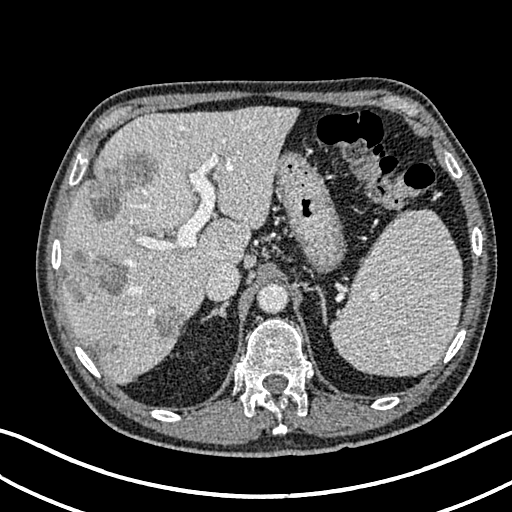 CT scan slice | 512x512
Findings:
• focal liver lesion: (x1=94, y1=341, x2=115, y2=354), (x1=88, y1=154, x2=158, y2=222), (x1=155, y1=305, x2=186, y2=338), (x1=66, y1=250, x2=129, y2=302)
• liver: (x1=64, y1=107, x2=297, y2=379)